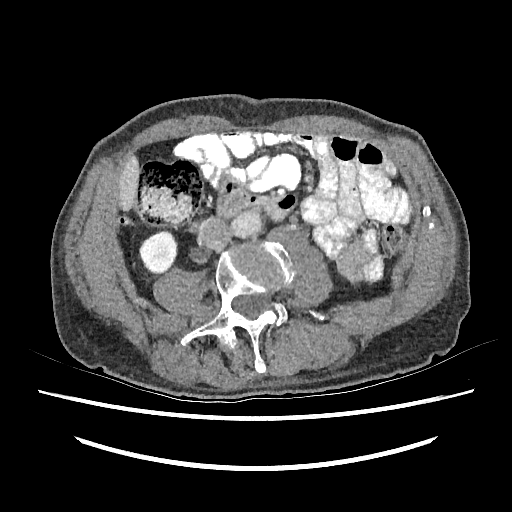

CT | Image size 512x512
Liver at x1=119 y1=156 x2=137 y2=210.
Kidney at x1=140 y1=232 x2=175 y2=272.